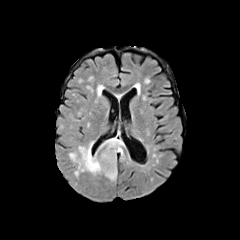
FLAIR MR image.
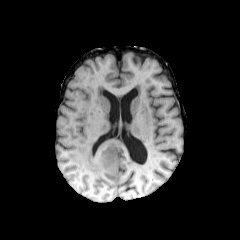
Same slice, T1-weighted MRI.
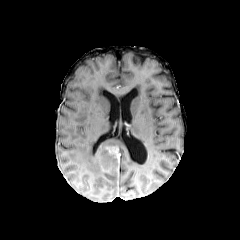
Same slice, post-contrast T1-weighted MR image.
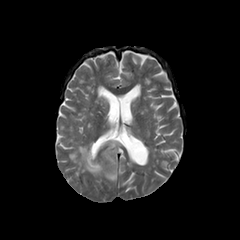
T2-weighted MR.
Head.
Annotated regions:
• edema: <box>69,130,125,180</box>
• enhancing tumor: <box>106,147,120,171</box>
• non-enhancing tumor core: <box>97,147,117,174</box>